CT slice; 512x512 px
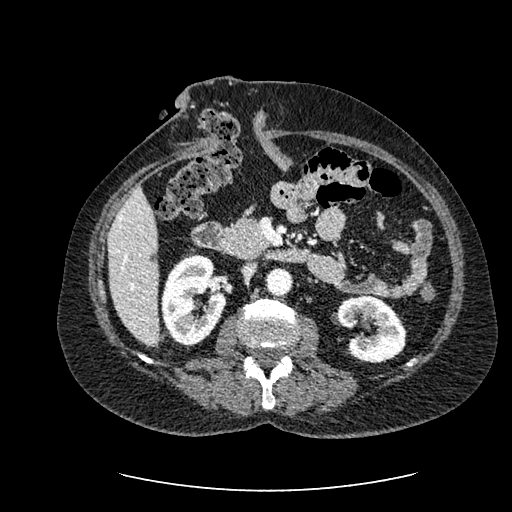
Kidney — bbox(162, 255, 225, 344); bbox(338, 296, 405, 362).
Liver — bbox(108, 185, 159, 345).
Hepatic lesion — bbox(149, 254, 157, 262).